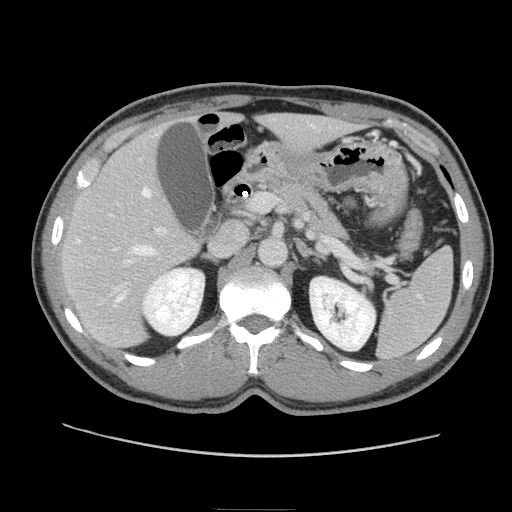 CT slice, 512x512 px
pancreas: [360, 253, 377, 277], [275, 181, 359, 252]